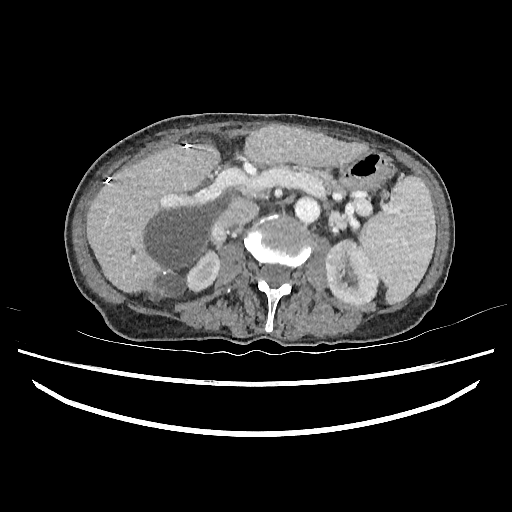 Image size 512x512, Liver, CT

Segmented structures:
- focal liver lesion: bbox(143, 192, 230, 296)
- kidney: bbox(212, 227, 218, 238); bbox(187, 252, 219, 290); bbox(326, 240, 378, 305)
- liver: bbox(86, 144, 219, 299); bbox(229, 126, 364, 167)